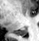 MRI; Hippocampus
- posterior hippocampus: bbox(15, 29, 26, 35)